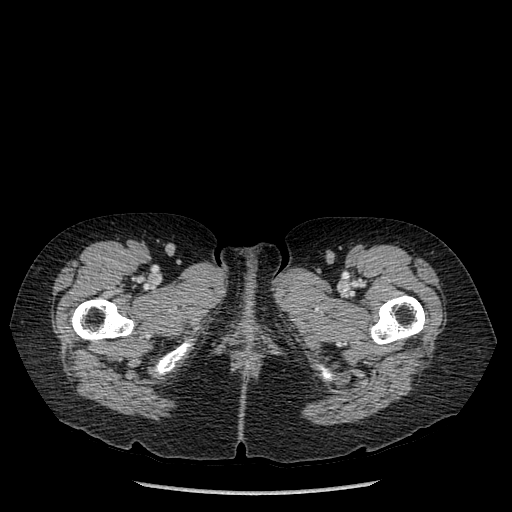

Computed tomography
bone:
  - (71,298,133,342)
  - (317,365,332,380)
  - (370,295,425,344)
  - (153,339,192,374)